Slice index 64; Brain
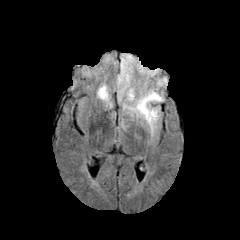
FLAIR MR.
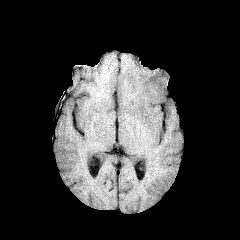
T1-weighted magnetic resonance.
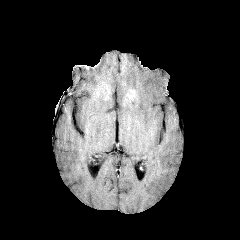
Same slice, post-contrast T1-weighted magnetic resonance.
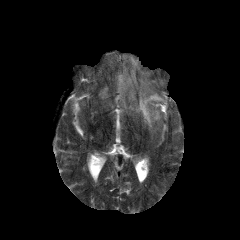
T2-weighted magnetic resonance of the same slice.
Edema — [98, 86, 109, 100], [125, 87, 163, 131], [117, 56, 136, 99].